FLAIR MR.
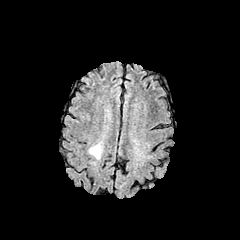
T1-weighted MRI.
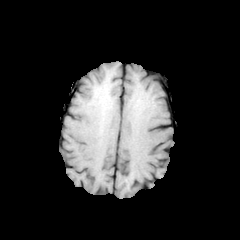
Post-contrast T1-weighted MR.
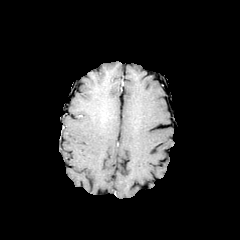
T2-weighted MR image.
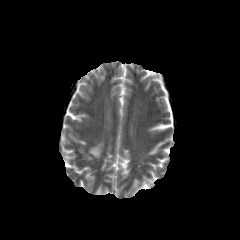
Head.
The edema lies within (88, 142, 102, 159).